Head
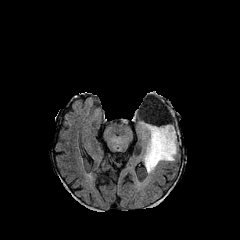
FLAIR MR.
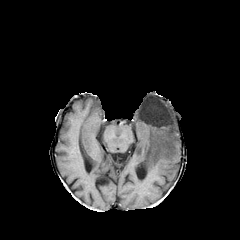
T1-weighted MRI of the same slice.
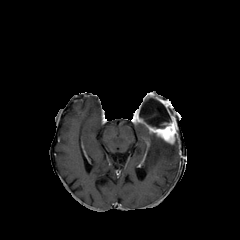
Post-contrast T1-weighted MR image of the same slice.
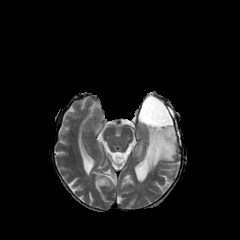
T2-weighted magnetic resonance of the same slice.
The non-enhancing tumor core lies within <box>137,94,178,127</box>. The edema is at <box>140,126,178,173</box>. The enhancing tumor appears at <box>133,111,177,143</box>.